CT slice. Slice 208/466. 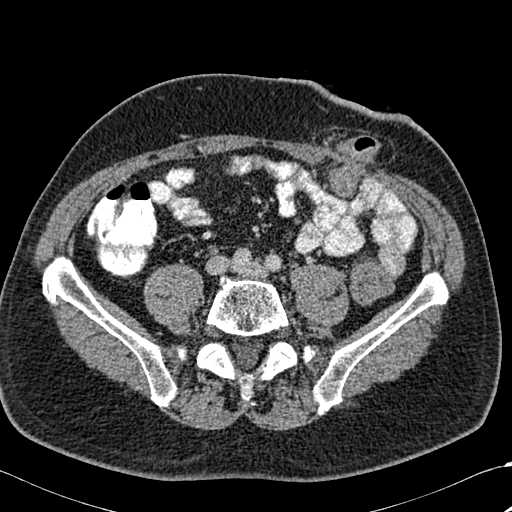
• bone: [178, 348, 185, 358], [197, 342, 254, 399], [260, 342, 297, 379], [303, 346, 314, 361], [312, 272, 448, 413], [43, 257, 176, 406], [205, 276, 288, 337]